Head; Slice index 102
FLAIR MR image.
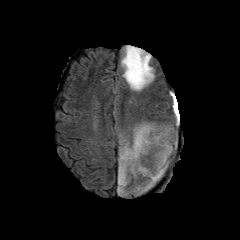
T1-weighted magnetic resonance.
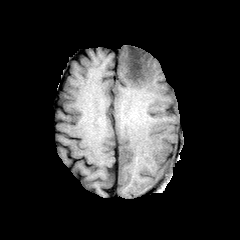
Post-contrast T1-weighted magnetic resonance.
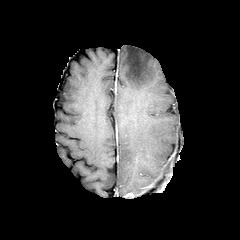
T2-weighted magnetic resonance.
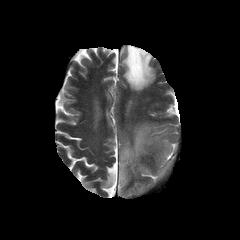
- edema: (x1=121, y1=46, x2=155, y2=90), (x1=149, y1=142, x2=174, y2=183), (x1=118, y1=126, x2=149, y2=192)
- non-enhancing tumor core: (x1=127, y1=48, x2=144, y2=82)